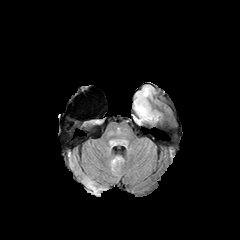
FLAIR MR image.
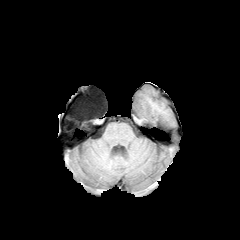
T1-weighted MRI.
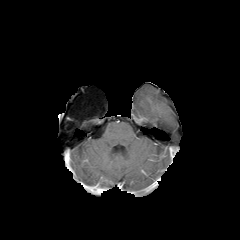
Post-contrast T1-weighted magnetic resonance of the same slice.
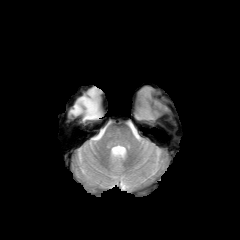
T2-weighted MRI of the same slice.
Edema: bounding box box(138, 106, 149, 119).